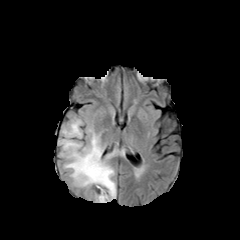
FLAIR magnetic resonance.
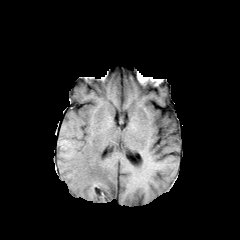
T1-weighted magnetic resonance.
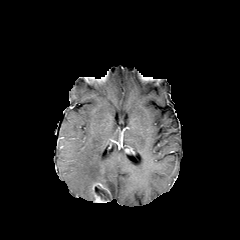
Post-contrast T1-weighted MRI.
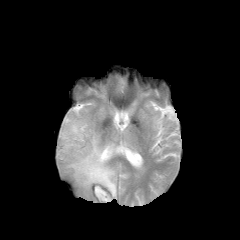
Same slice, T2-weighted MR image.
240x240 px
The edema is located at (59, 117, 124, 201).